Slice index 201; 512x512; Field of view 411x411 mm; CT scan slice 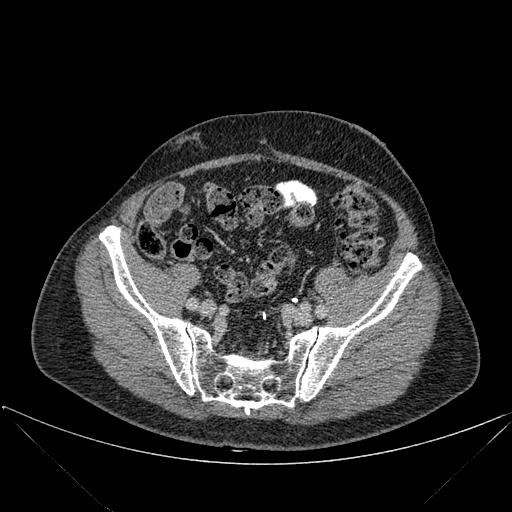

Annotated regions:
- bone: l=99, t=226, r=421, b=414